CT slice 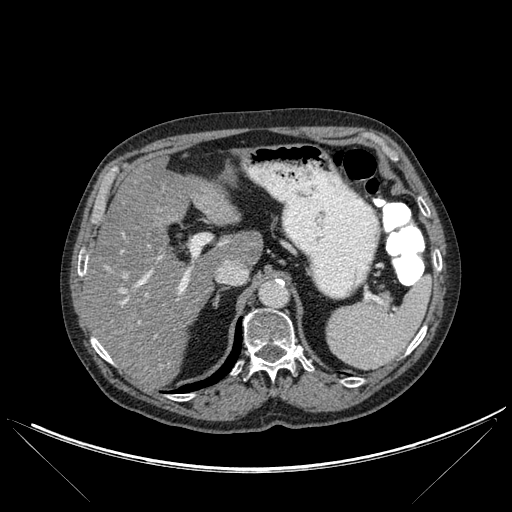
Lung = l=171, t=320, r=241, b=393.
Bone = l=433, t=250, r=441, b=270; l=418, t=198, r=429, b=215; l=342, t=377, r=363, b=387; l=91, t=338, r=112, b=362; l=231, t=362, r=242, b=374; l=78, t=257, r=87, b=275; l=168, t=394, r=193, b=400; l=243, t=309, r=313, b=380; l=406, t=326, r=426, b=354.
Liver = l=84, t=158, r=262, b=387.